Slice 72/155 | Head
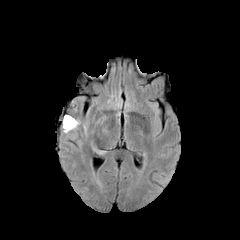
FLAIR MRI.
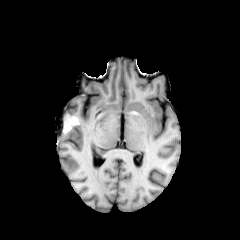
T1-weighted magnetic resonance.
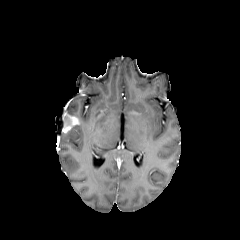
Post-contrast T1-weighted MR image.
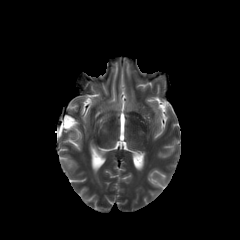
T2-weighted MR image.
{"enhancing_tumor": ["box=[62, 115, 77, 132]"], "edema": ["box=[62, 122, 89, 139]"]}